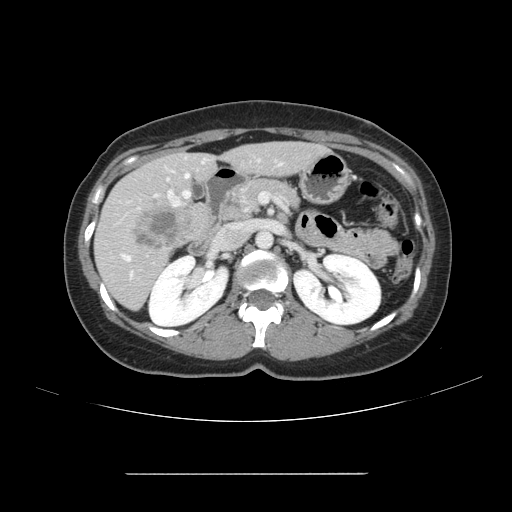 CT

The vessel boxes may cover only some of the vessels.
Liver tumor — (139,236,160,247), (147,212,179,241).
Hepatic vessel — (185,174,188,177), (167,178,169,180), (122,255,130,260), (258,159,259,161), (168,190,176,202), (202,158,206,162), (130,273,132,276), (155,194,157,196), (185,192,187,195).